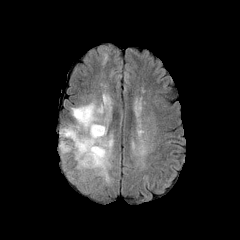
FLAIR magnetic resonance.
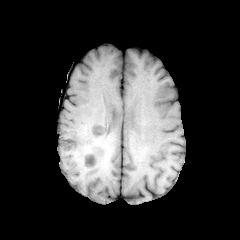
T1-weighted magnetic resonance.
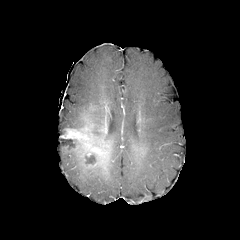
Same slice, post-contrast T1-weighted MRI.
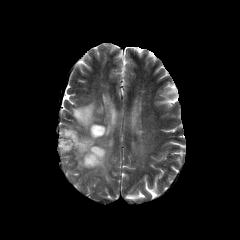
T2-weighted MR image.
2 non-enhancing tumor core regions appear at x1=98 y1=115 x2=107 y2=133, x1=61 y1=125 x2=109 y2=168. The edema is bounded by x1=59 y1=84 x2=114 y2=182. 2 enhancing tumor regions are bounded by x1=66 y1=128 x2=92 y2=151, x1=92 y1=148 x2=101 y2=155.